CT scan slice, Abdomen
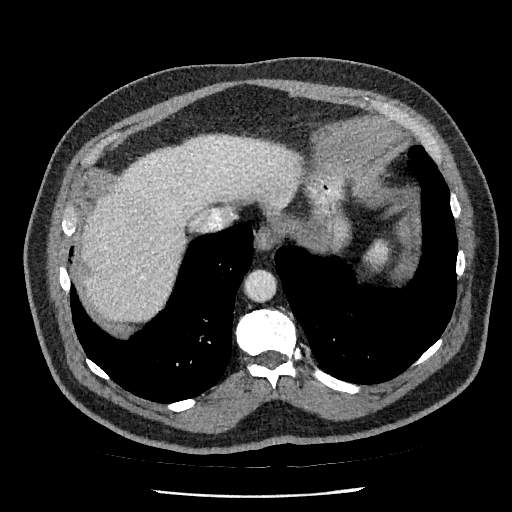
Liver — {"x1": 81, "y1": 136, "x2": 300, "y2": 320}, {"x1": 223, "y1": 205, "x2": 230, "y2": 216}.